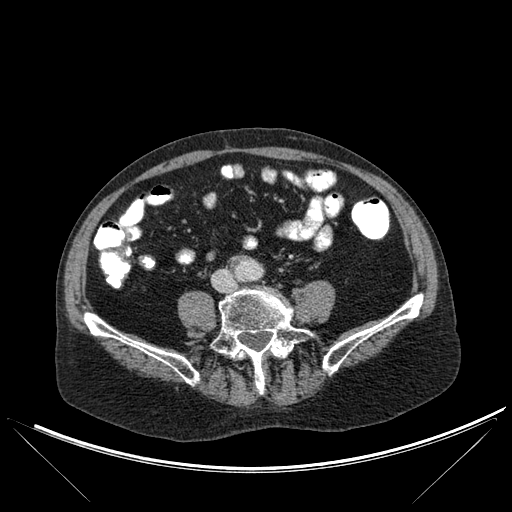
Computed tomography
bone:
  - 217 290 307 393
  - 323 294 422 373
  - 84 313 199 384